MR image, Slice 22/29, 34x49 px
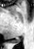
posterior hippocampus: 12, 40, 19, 43